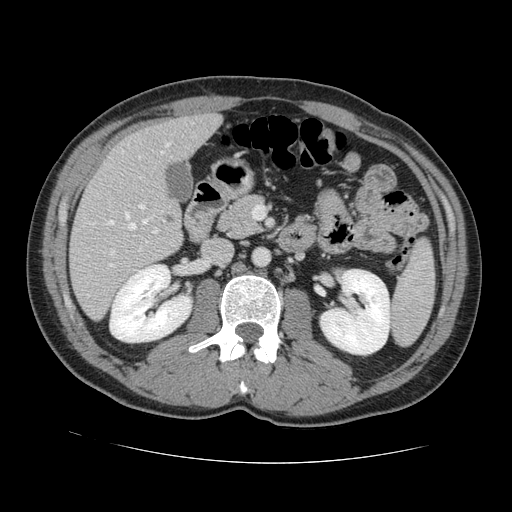
CT slice. Abdomen.

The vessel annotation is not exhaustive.
[15/16] hepatic vessel: (107,220,113,224), (128,221,134,230), (107,199,109,200), (140,176,142,177), (125,213,129,219), (86,222,97,225), (138,156,139,158), (160,151,162,153), (165,142,169,146), (153,228,157,232), (109,263,113,266), (139,204,143,210), (110,250,113,254), (142,216,152,223), (114,211,116,213) | liver tumor: (165,216,174,224)